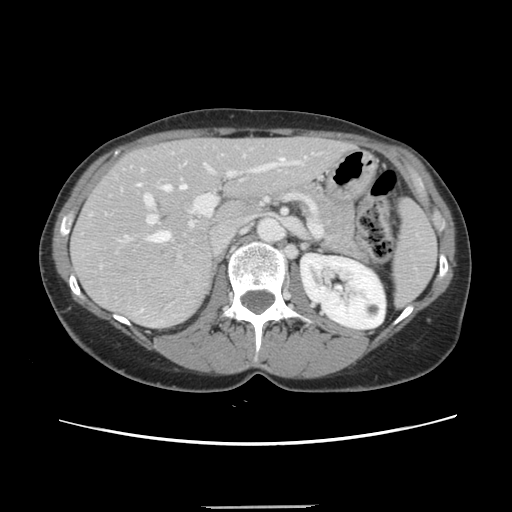 Abdomen, CT image
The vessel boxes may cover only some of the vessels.
hepatic_vessel:
  - left=137, top=184, right=141, bottom=185
  - left=144, top=194, right=152, bottom=206
  - left=252, top=158, right=286, bottom=170
  - left=161, top=185, right=170, bottom=190
  - left=227, top=171, right=233, bottom=175
  - left=192, top=194, right=216, bottom=214
  - left=180, top=185, right=185, bottom=188
  - left=125, top=237, right=130, bottom=239
  - left=189, top=221, right=192, bottom=225
  - left=203, top=162, right=211, bottom=171
  - left=147, top=214, right=156, bottom=223
  - left=291, top=161, right=301, bottom=163
  - left=148, top=231, right=169, bottom=241
  - left=304, top=156, right=305, bottom=159